Liver; CT slice; Slice 520/811

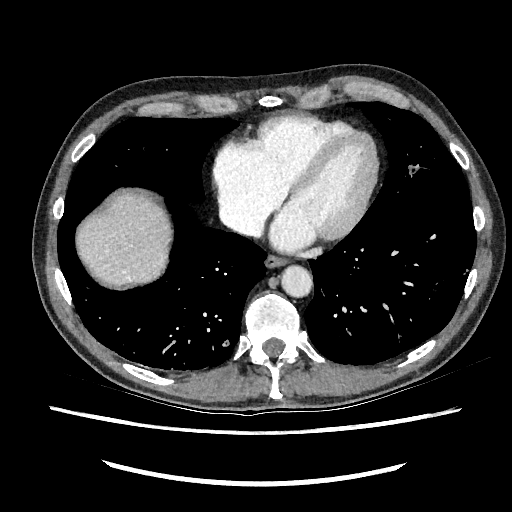

{
  "liver": [
    "x1=77, y1=195, x2=170, y2=281"
  ]
}